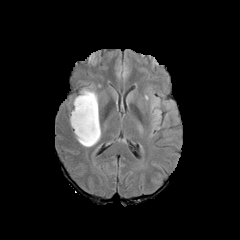
FLAIR MR.
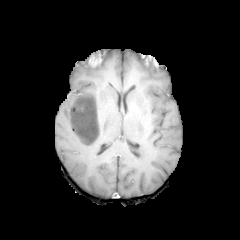
T1-weighted magnetic resonance.
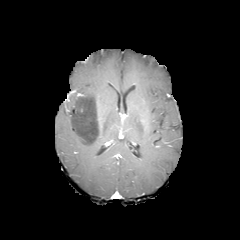
Same slice, post-contrast T1-weighted magnetic resonance.
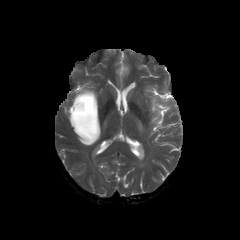
T2-weighted MRI.
- edema: (x1=68, y1=108, x2=102, y2=147), (x1=147, y1=90, x2=163, y2=130), (x1=72, y1=96, x2=78, y2=107), (x1=79, y1=84, x2=99, y2=109)
- non-enhancing tumor core: (x1=70, y1=94, x2=98, y2=141)